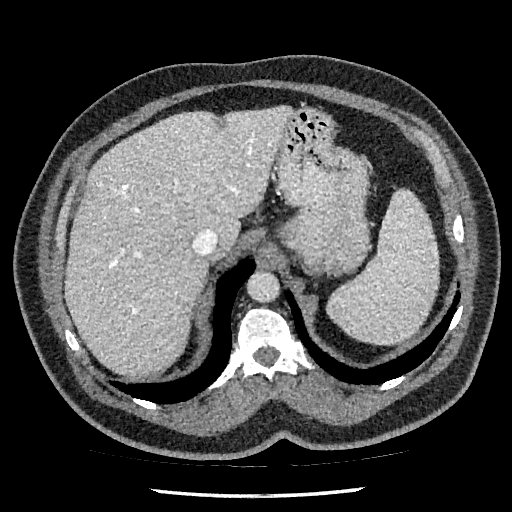

CT slice; Abdomen

Segmented structures:
- liver lesion: (x1=214, y1=117, x2=228, y2=130)
- liver: (x1=64, y1=107, x2=291, y2=375)